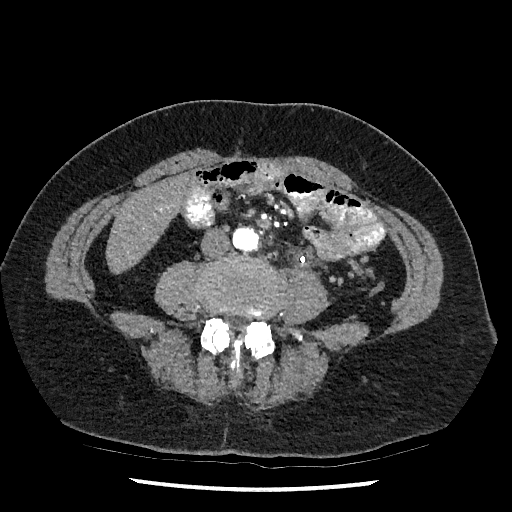 512x512 px. CT image.
liver:
  - <bbox>106, 176, 188, 273</bbox>